240x240 px. Head.
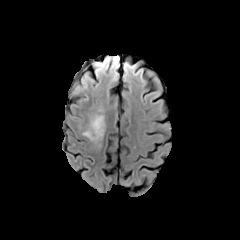
FLAIR MRI.
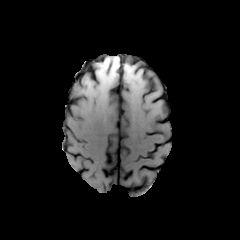
T1-weighted MRI of the same slice.
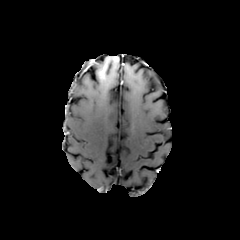
Post-contrast T1-weighted MR image.
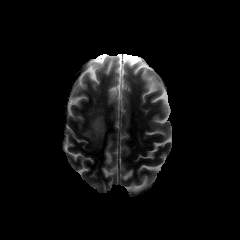
T2-weighted magnetic resonance.
Non-enhancing tumor core: box(92, 58, 117, 71).
Edema: box(108, 66, 117, 81); box(123, 65, 131, 79); box(83, 115, 104, 140).